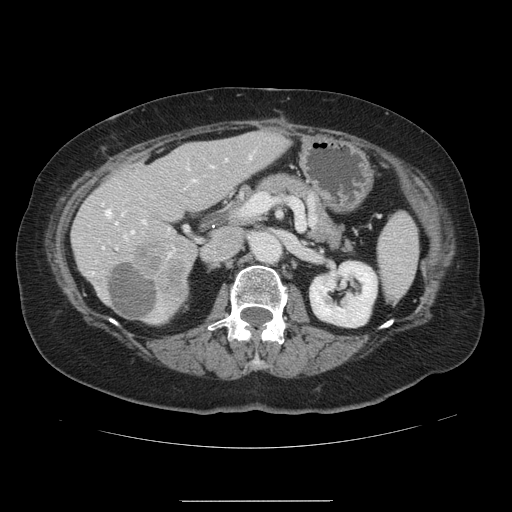

CT slice, Image size 512x512

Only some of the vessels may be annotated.
hepatic vessel: region(210, 165, 212, 167); region(187, 165, 188, 168); region(224, 158, 226, 160); region(116, 222, 117, 223); region(190, 179, 195, 181); region(130, 230, 133, 232); region(142, 220, 145, 223); region(105, 210, 110, 216); region(167, 252, 171, 256); region(115, 246, 116, 248); region(124, 235, 126, 237); region(248, 152, 252, 158) | liver tumor: region(109, 264, 157, 319); region(130, 242, 189, 294)